Hippocampus; Image width 36 mm; Magnetic resonance

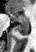
anterior_hippocampus:
  - (9,11,29,23)
posterior_hippocampus:
  - (16,24,29,36)